FLAIR MR.
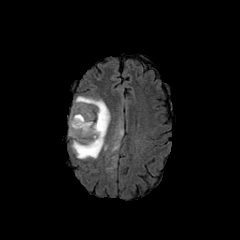
T1-weighted magnetic resonance.
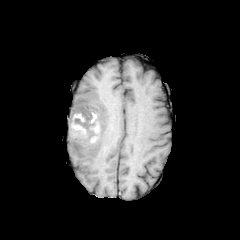
Post-contrast T1-weighted magnetic resonance.
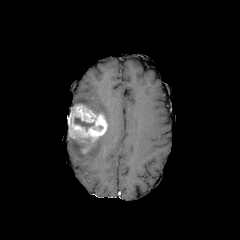
T2-weighted MRI.
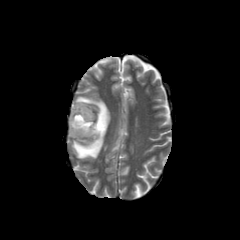
Head.
Edema = [x1=75, y1=96, x2=110, y2=126], [x1=71, y1=127, x2=107, y2=159].
Enhancing tumor = [x1=68, y1=103, x2=107, y2=143].
Non-enhancing tumor core = [x1=86, y1=105, x2=98, y2=119], [x1=74, y1=117, x2=94, y2=128].